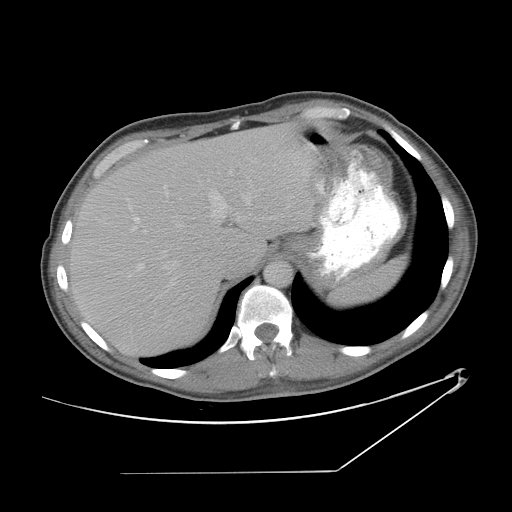

Computed tomography. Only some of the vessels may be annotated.
hepatic vessel: [129,205,132,210], [138,264,144,269], [210,190,230,217], [229,170,232,175], [132,227,135,230], [144,231,146,233], [135,217,139,222], [164,261,177,271], [170,279,175,286], [173,216,183,227], [243,193,253,205], [164,185,168,195]